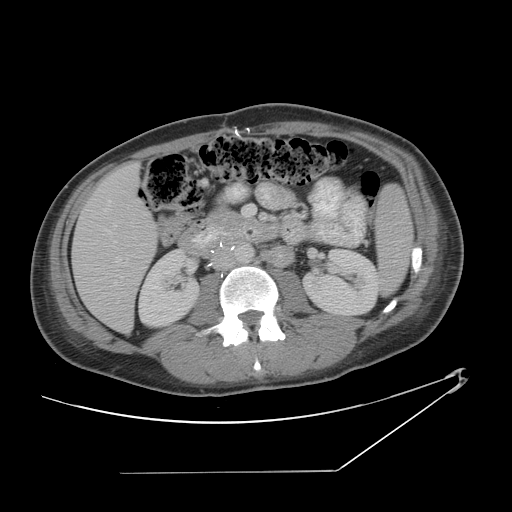 CT slice. Abdomen.
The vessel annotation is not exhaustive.
hepatic_vessel:
  - 114:280:117:286
  - 107:229:112:234
  - 114:225:116:227
  - 116:257:128:265